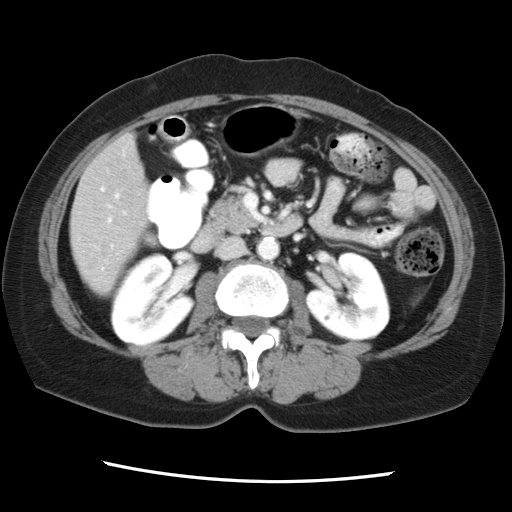

CT, Abdomen
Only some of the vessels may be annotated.
Hepatic vessel at bbox(110, 244, 114, 248); bbox(101, 267, 102, 270).